Slice 97/155
FLAIR MRI.
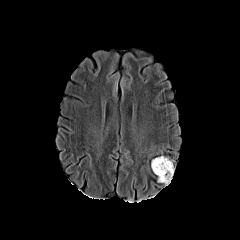
T1-weighted magnetic resonance.
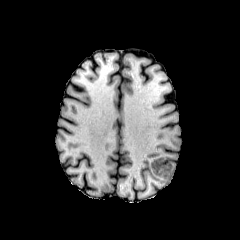
Post-contrast T1-weighted MR image.
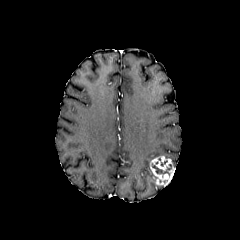
T2-weighted magnetic resonance.
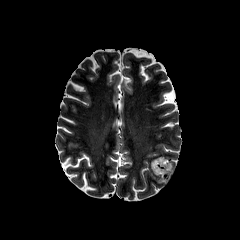
Findings:
• enhancing tumor: (left=150, top=156, right=174, bottom=187)
• edema: (left=147, top=146, right=165, bottom=160)
• non-enhancing tumor core: (left=152, top=162, right=171, bottom=177)